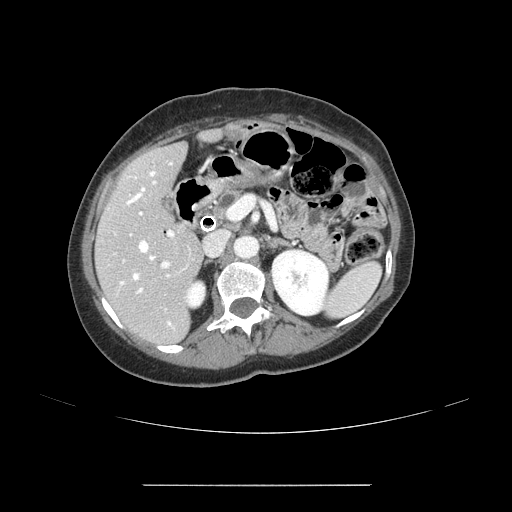
Image size 512x512; CT; Abdomen
Pancreas = [215, 191, 241, 220].